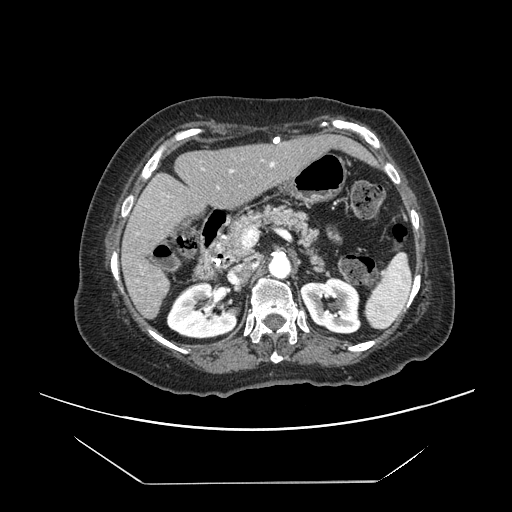

Liver. Computed tomography.
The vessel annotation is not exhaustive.
2 hepatic vessel regions are located at rect(230, 170, 232, 171); rect(242, 227, 257, 247).